Thorax | Image size 512x512 | CT 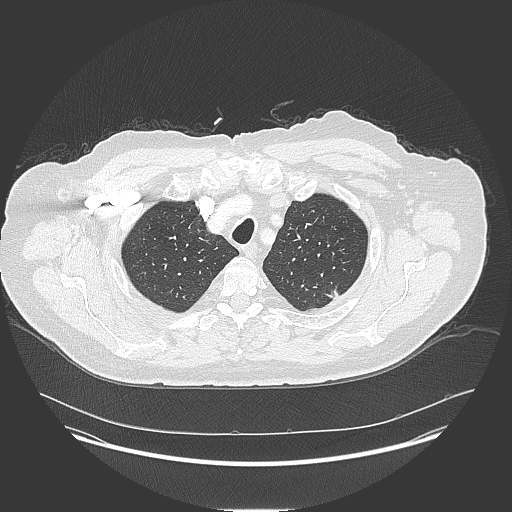

lung tumor: (left=324, top=285, right=338, bottom=297)